CT
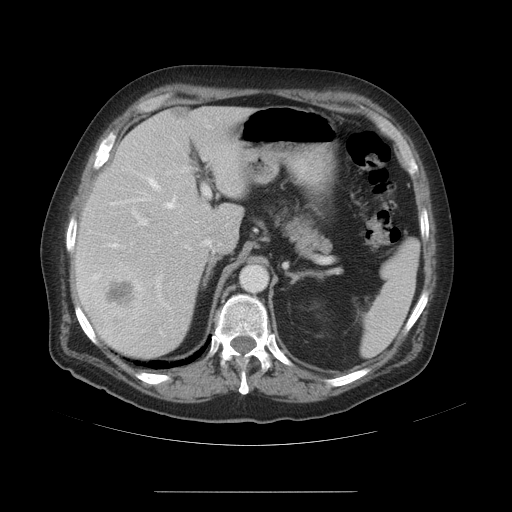

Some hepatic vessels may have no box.
The top 15 hepatic vessel regions (of 18) appear at region(126, 198, 144, 201); region(166, 196, 176, 208); region(110, 243, 117, 247); region(174, 232, 176, 234); region(185, 245, 191, 249); region(182, 167, 188, 171); region(204, 187, 210, 195); region(159, 294, 160, 300); region(204, 240, 206, 243); region(142, 176, 159, 190); region(157, 279, 160, 290); region(110, 201, 120, 204); region(132, 209, 146, 224); region(141, 193, 145, 194); region(160, 331, 164, 335). The liver tumor is located at region(78, 262, 146, 339).